240x240 px. Brain.
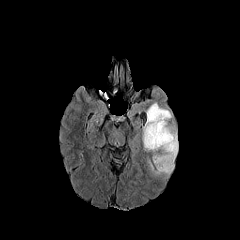
FLAIR magnetic resonance.
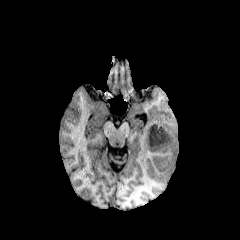
Same slice, T1-weighted MRI.
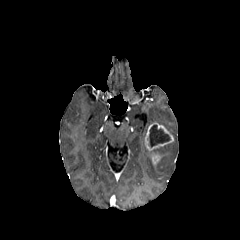
Post-contrast T1-weighted MRI.
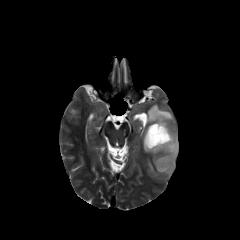
Same slice, T2-weighted MRI.
{
  "edema": [
    "l=140, t=103, r=178, b=178"
  ],
  "enhancing_tumor": [
    "l=144, t=122, r=173, b=164"
  ],
  "non-enhancing_tumor_core": [
    "l=149, t=124, r=170, b=147"
  ]
}